FLAIR MRI.
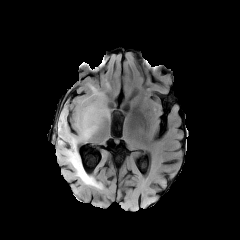
T1-weighted MR image.
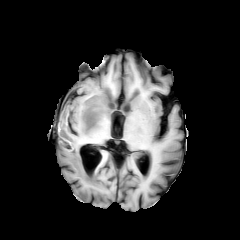
Post-contrast T1-weighted MR.
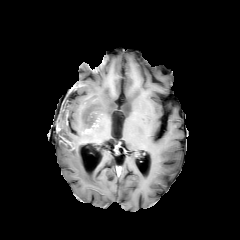
T2-weighted MR.
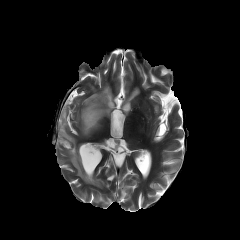
Head
<segmentation>
  <edema>bbox(56, 104, 108, 188)</edema>
</segmentation>